CT image, Field of view 500x500 mm

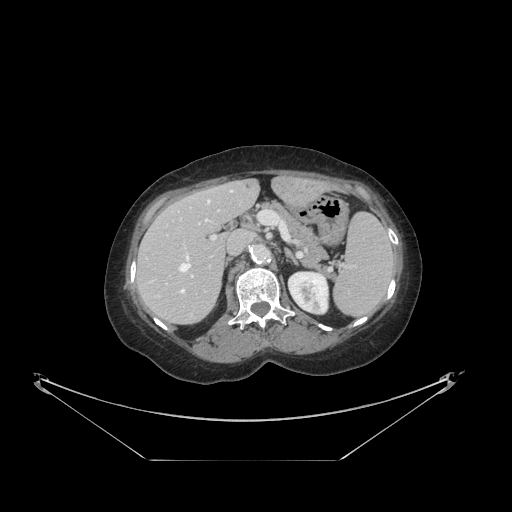

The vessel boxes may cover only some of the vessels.
<segmentation>
  <hepatic_vessel>rect(258, 210, 281, 231); rect(207, 199, 210, 202); rect(230, 190, 232, 191); rect(181, 289, 184, 293); rect(179, 253, 189, 270); rect(211, 236, 215, 239); rect(217, 210, 219, 211)</hepatic_vessel>
</segmentation>